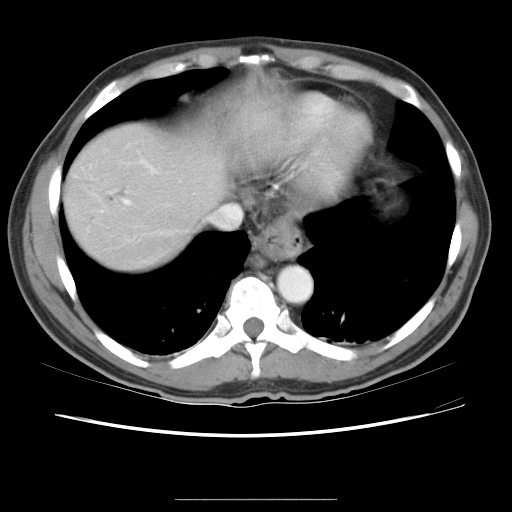 Abdomen, CT scan slice, 512x512 px
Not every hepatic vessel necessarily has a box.
6 hepatic vessel regions are located at 160,231,170,234; 127,144,129,146; 110,190,115,193; 140,159,155,173; 209,206,241,226; 123,198,130,204.